512x512 px | CT
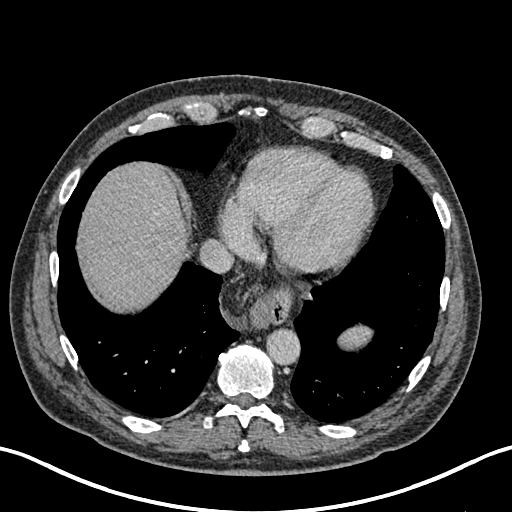 Liver = rect(79, 162, 186, 310).